512x512 px, CT slice 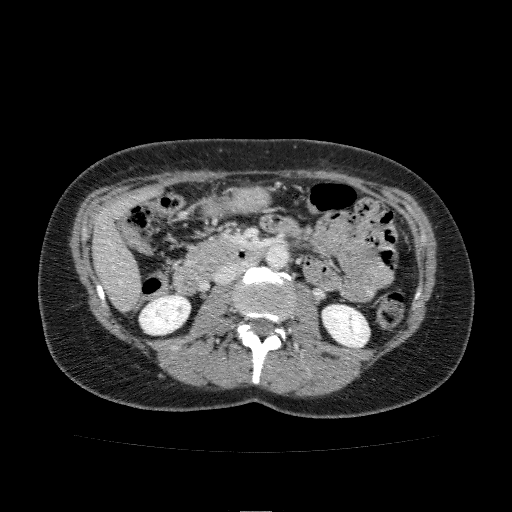

Annotated regions:
• liver: left=92, top=190, right=157, bottom=309
• kidney: left=322, top=305, right=369, bottom=347; left=139, top=296, right=190, bottom=334